CT; Field of view 439x439 mm
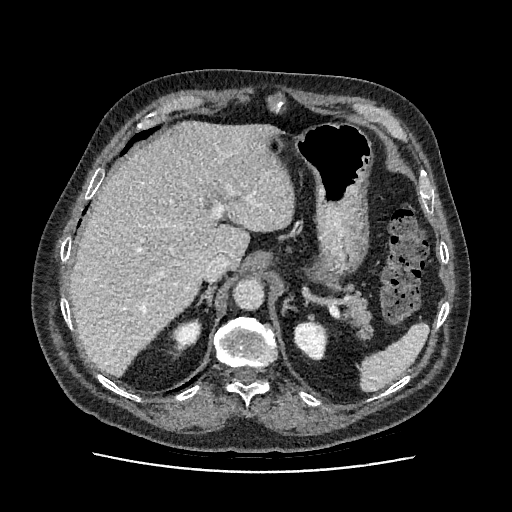

The liver lies within rect(71, 121, 293, 375). 2 kidney regions are located at rect(177, 323, 198, 344); rect(295, 323, 324, 358).